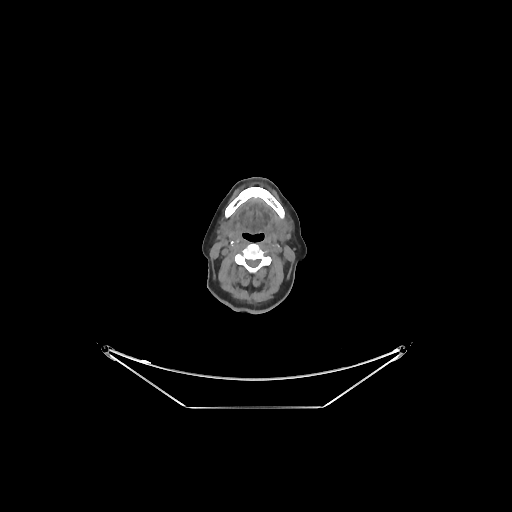

CT slice | 512x512
2 bone regions are bounded by 225 187 284 218, 235 244 272 276.